34x48 | Slice 17 of 32 | MR image 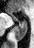

posterior hippocampus: 14,22,26,40 | anterior hippocampus: 11,15,17,20